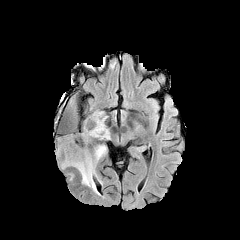
FLAIR magnetic resonance.
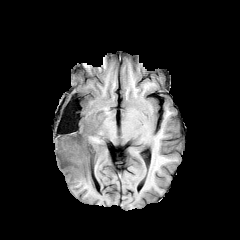
T1-weighted MR image of the same slice.
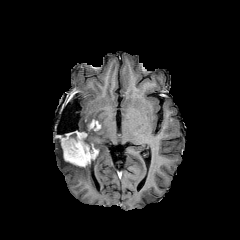
Same slice, post-contrast T1-weighted MRI.
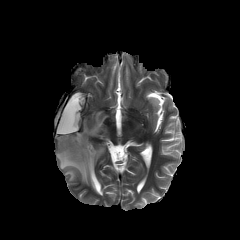
T2-weighted MR image.
Brain
The enhancing tumor appears at bbox=[58, 132, 98, 167]. 2 non-enhancing tumor core regions appear at bbox=[61, 131, 77, 141]; bbox=[79, 127, 98, 151]. The edema is at bbox=[58, 110, 109, 194].